Lower abdomen | CT slice | Field of view 343 mm wide, 1.50 mm slice spacing

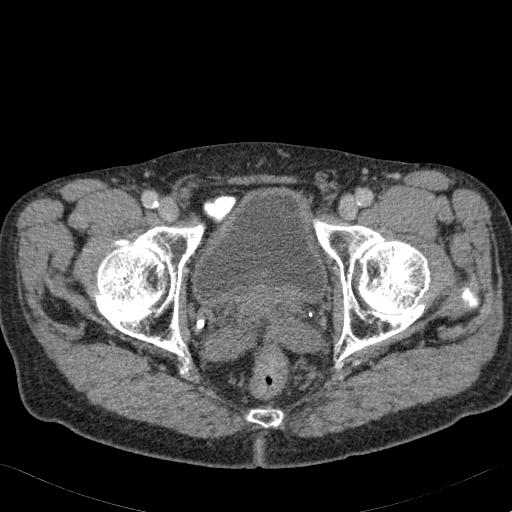

The urinary bladder is bounded by [195, 194, 329, 305].